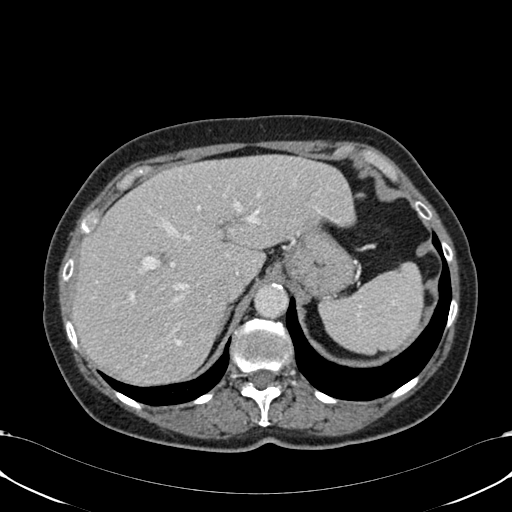 CT scan slice. Liver.

The liver is located at x1=72 y1=154 x2=355 y2=382.